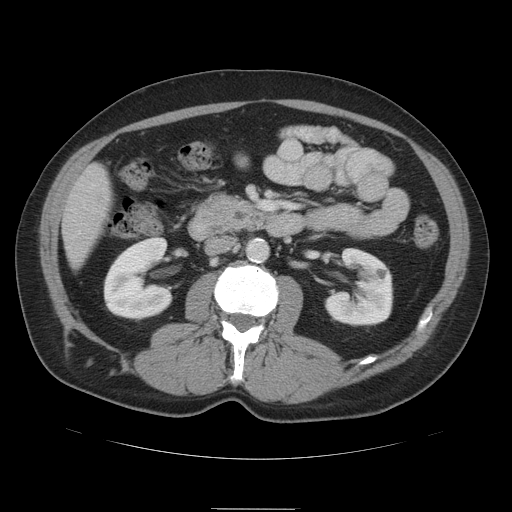

CT

Pancreas = (197, 192, 269, 236).